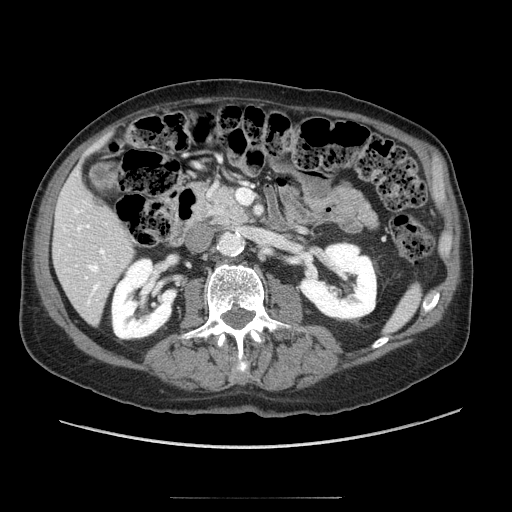
512x512 px; CT
The pancreatic tumor is located at bbox(216, 189, 233, 208). The pancreas lies within bbox(207, 188, 247, 224).